Image size 512x512; CT image; Abdomen
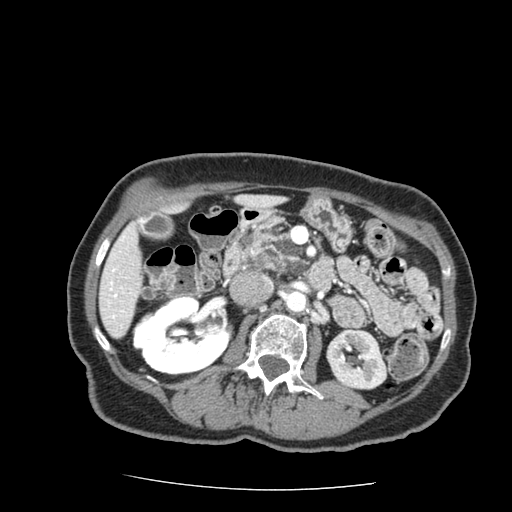

• pancreatic tumor: box(276, 239, 303, 275)
• pancreas: box(299, 246, 308, 274); box(243, 217, 298, 277)